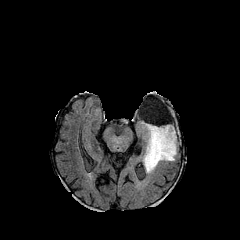
FLAIR MRI.
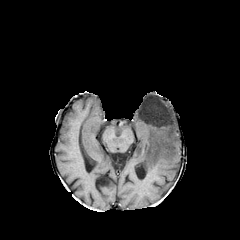
T1-weighted MR image of the same slice.
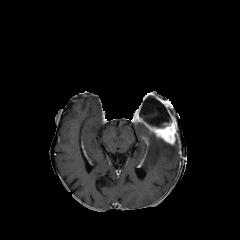
Same slice, post-contrast T1-weighted MRI.
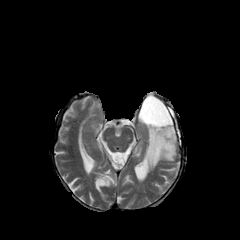
T2-weighted MR of the same slice.
Head
<segmentation>
  <non-enhancing_tumor_core>left=137, top=94, right=176, bottom=127; left=168, top=137, right=179, bottom=147</non-enhancing_tumor_core>
  <enhancing_tumor>left=132, top=112, right=177, bottom=144</enhancing_tumor>
  <edema>left=140, top=125, right=177, bottom=173</edema>
</segmentation>